Field of view 465 mm wide, 2.50 mm slice spacing. CT. Image size 512x512.

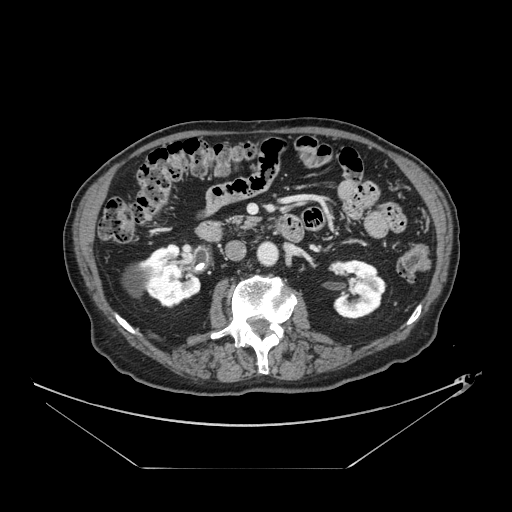 The pancreas is bounded by 229, 216, 259, 229.